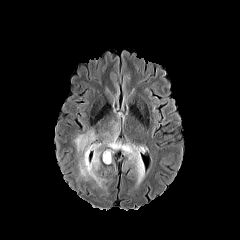
FLAIR magnetic resonance.
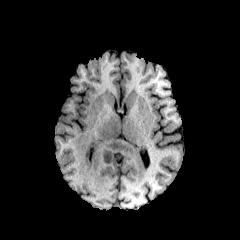
T1-weighted MRI.
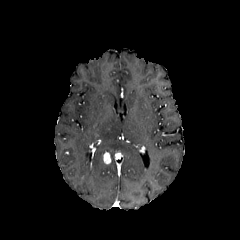
Post-contrast T1-weighted MRI.
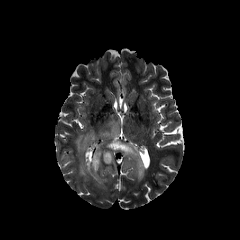
T2-weighted MR image of the same slice.
Head
Edema: bounding box box=[75, 131, 104, 187]; box=[107, 137, 144, 178].
Enhancing tumor: bounding box box=[103, 150, 111, 164].